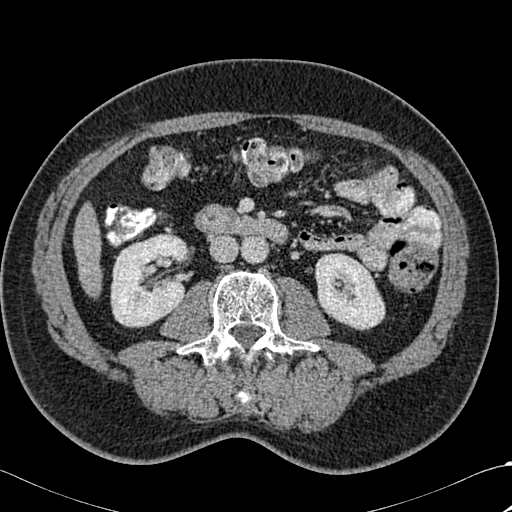 CT
kidney:
  - box(316, 254, 384, 328)
  - box(111, 235, 186, 326)
bone:
  - box(238, 384, 251, 403)
  - box(178, 271, 317, 364)
liver:
  - box(74, 213, 101, 294)
focal_liver_lesion:
  - box(87, 254, 96, 262)